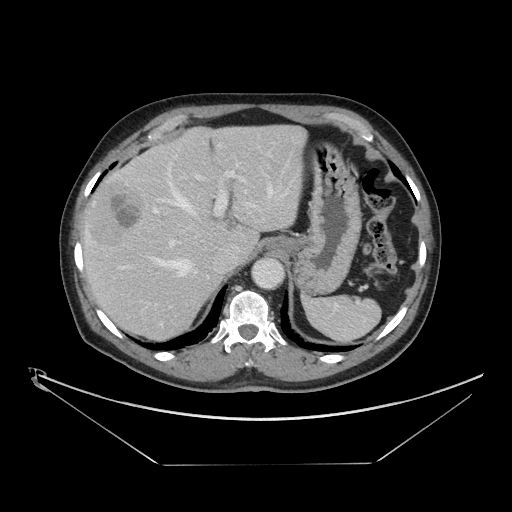 Abdomen; CT
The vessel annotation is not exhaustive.
The top 15 hepatic vessel regions (of 19) are bounded by x1=217 y1=196 x2=225 y2=209, x1=284 y1=191 x2=287 y2=194, x1=225 y1=171 x2=235 y2=176, x1=267 y1=186 x2=273 y2=196, x1=215 y1=212 x2=219 y2=215, x1=249 y1=204 x2=256 y2=207, x1=156 y1=191 x2=194 y2=213, x1=169 y1=240 x2=175 y2=246, x1=195 y1=174 x2=200 y2=177, x1=150 y1=257 x2=192 y2=275, x1=153 y1=207 x2=157 y2=212, x1=169 y1=162 x2=170 y2=174, x1=160 y1=322 x2=162 y2=325, x1=237 y1=176 x2=245 y2=181, x1=268 y1=152 x2=270 y2=156. The liver tumor is bounded by x1=86 y1=180 x2=145 y2=246.